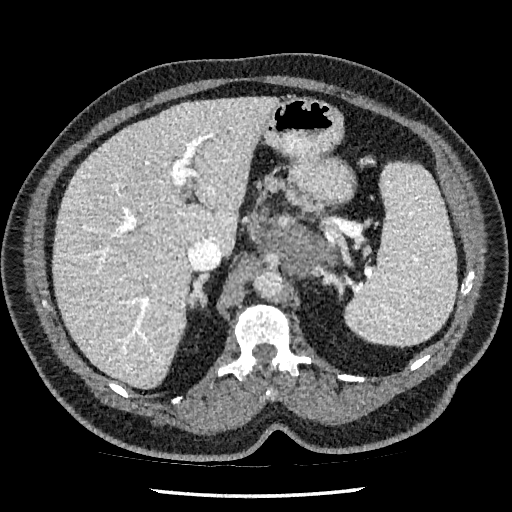 CT slice; 512x512
The liver is located at box(53, 97, 277, 388). The liver lesion is bounded by box(91, 241, 97, 249).